Computed tomography, Slice 42 of 141

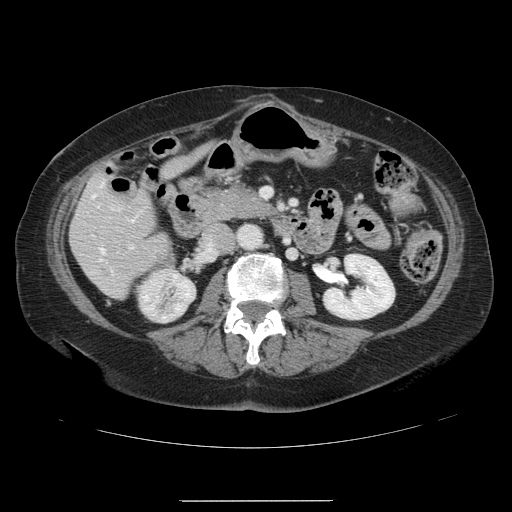
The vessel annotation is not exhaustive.
Hepatic vessel: [92,194,94,196], [128,244,132,247], [100,248,104,252], [101,180,104,185], [130,217,134,221], [97,204,99,206], [111,206,119,210].